Pelvis | CT image 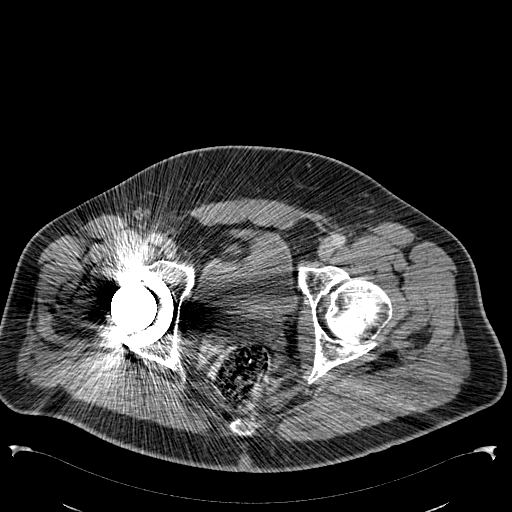 The urinary bladder lies within x1=195, y1=226, x2=301, y2=324.